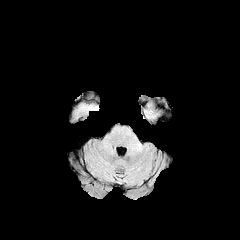
FLAIR MR image.
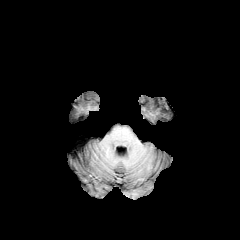
Same slice, T1-weighted MR.
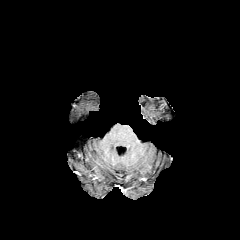
Post-contrast T1-weighted magnetic resonance of the same slice.
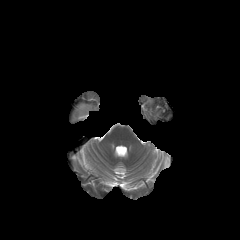
Same slice, T2-weighted MR.
The edema is bounded by 79 104 95 111.